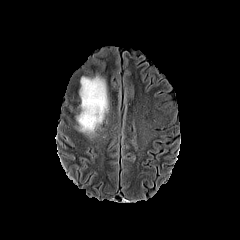
FLAIR MR image.
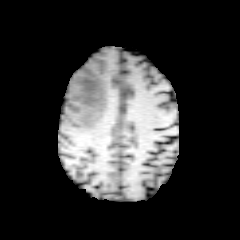
T1-weighted magnetic resonance of the same slice.
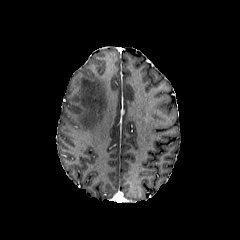
Post-contrast T1-weighted MRI.
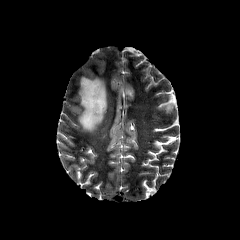
T2-weighted MRI.
Head.
edema:
  - (77, 77, 109, 136)